CT slice.

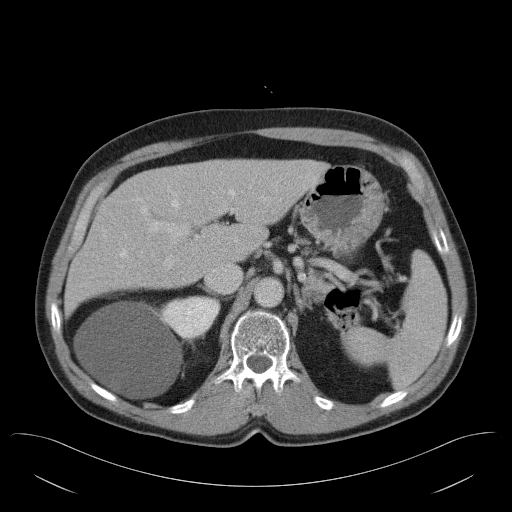
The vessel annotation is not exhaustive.
hepatic vessel: 164, 255, 172, 267; 120, 250, 126, 256; 249, 185, 250, 187; 230, 189, 233, 190; 172, 200, 178, 206; 232, 193, 235, 197; 132, 197, 160, 231